Field of view 240 mm wide, 1.00 mm slice spacing. Slice 52 of 155. Head.
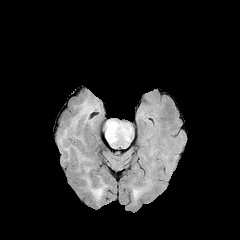
FLAIR MR.
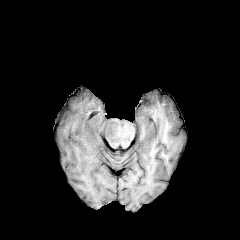
T1-weighted magnetic resonance of the same slice.
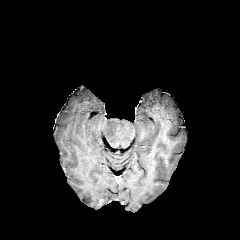
Same slice, post-contrast T1-weighted magnetic resonance.
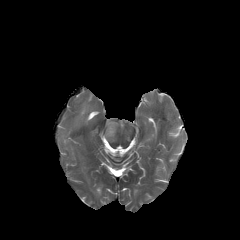
T2-weighted magnetic resonance.
edema:
  - <bbox>73, 146, 88, 164</bbox>
  - <bbox>58, 129, 68, 147</bbox>
  - <bbox>86, 177, 106, 198</bbox>
  - <bbox>71, 100, 91, 129</bbox>